Slice index 80; CT scan slice; 512x512 px
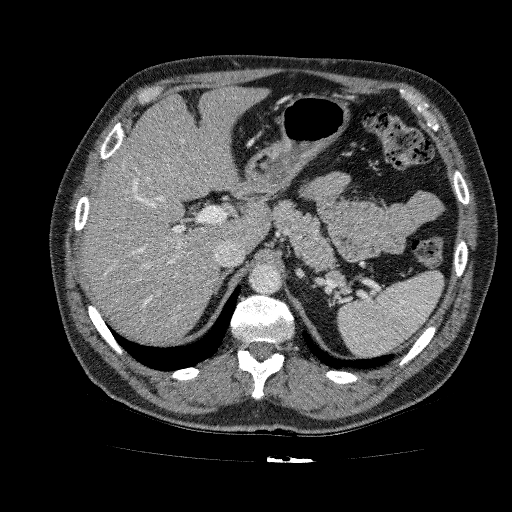

Annotated regions:
* liver: x1=81 y1=86 x2=274 y2=345